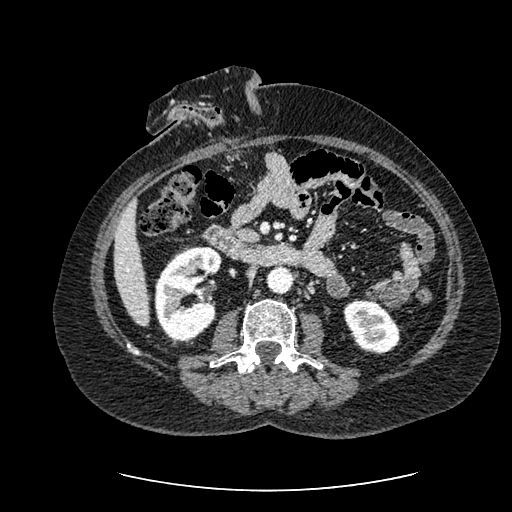 CT
liver:
  - <box>115,200,149,325</box>
kidney:
  - <box>155,247,220,340</box>
  - <box>344,301,398,352</box>